Head
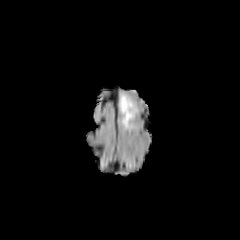
FLAIR MRI.
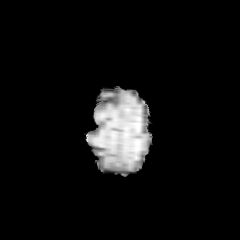
T1-weighted MR.
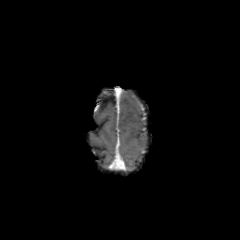
Same slice, post-contrast T1-weighted MRI.
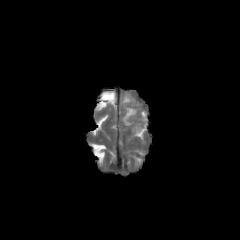
T2-weighted MRI of the same slice.
{
  "edema": [
    "box(120, 95, 135, 128)"
  ]
}